Image size 512x512 | CT image | Lower abdomen 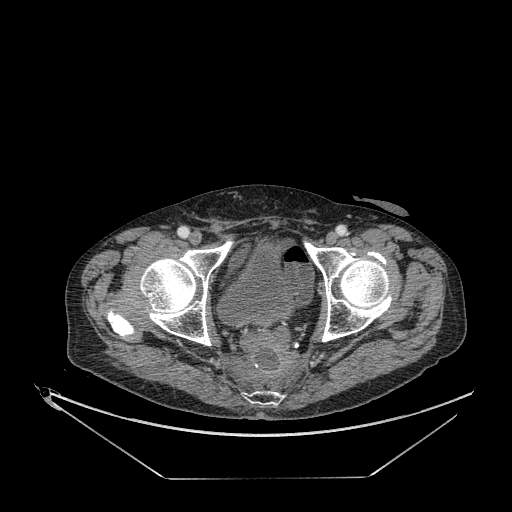
Urinary bladder: bounding box (217, 239, 299, 325).